Computed tomography | Image width 329 mm | Slice index 9 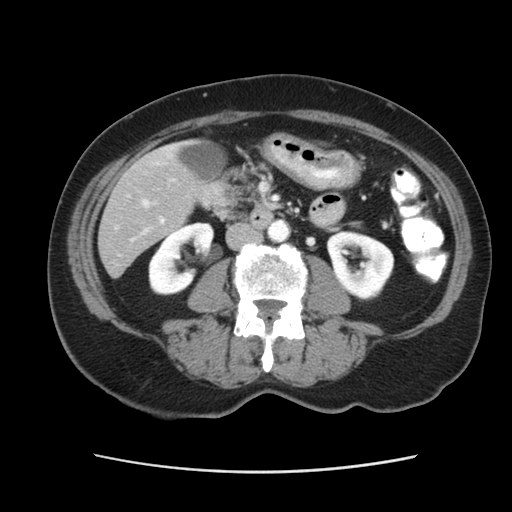
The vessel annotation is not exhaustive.
Hepatic vessel: bounding box left=141, top=228, right=150, bottom=234; left=159, top=218, right=163, bottom=223; left=143, top=200, right=154, bottom=207; left=116, top=226, right=118, bottom=228.